Field of view 384x384 mm | Computed tomography | 512x512 px

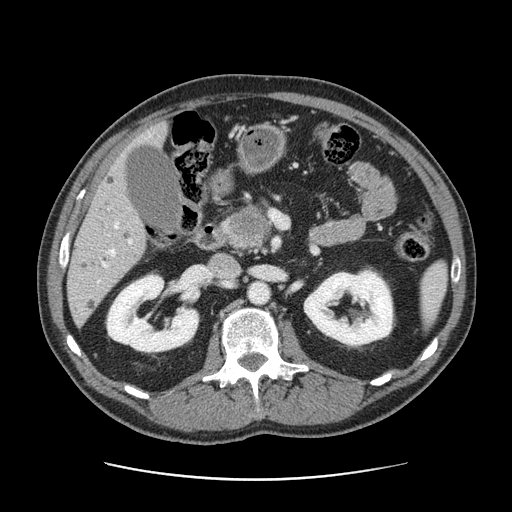

The pancreas appears at bbox=[221, 213, 270, 249]. The pancreatic tumor is bounded by bbox=[228, 208, 267, 243].